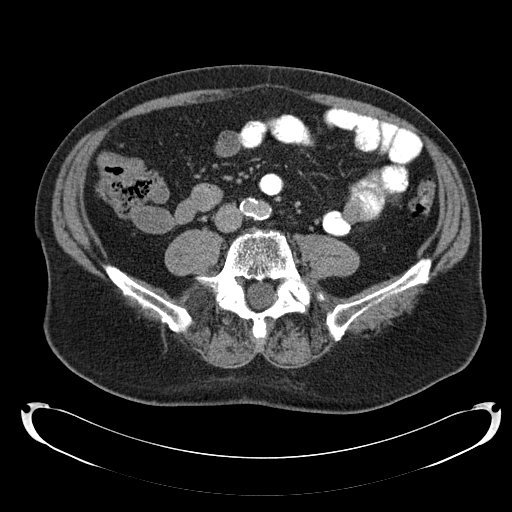 CT

Segmented structures:
• colon tumor: 96, 153, 144, 179